512x512 px | CT | Image width 388 mm
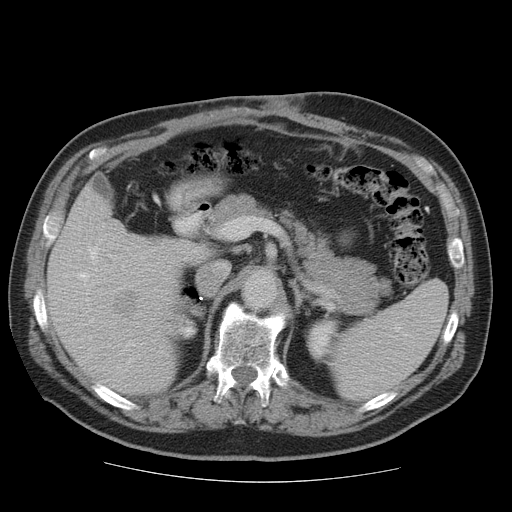 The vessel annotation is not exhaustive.
Liver tumor — 112:287:140:320.
Hepatic vessel — 88:246:98:263, 94:268:97:274, 90:317:93:322, 127:341:135:345, 78:273:89:285, 90:337:91:339, 78:227:80:229, 87:309:91:311.